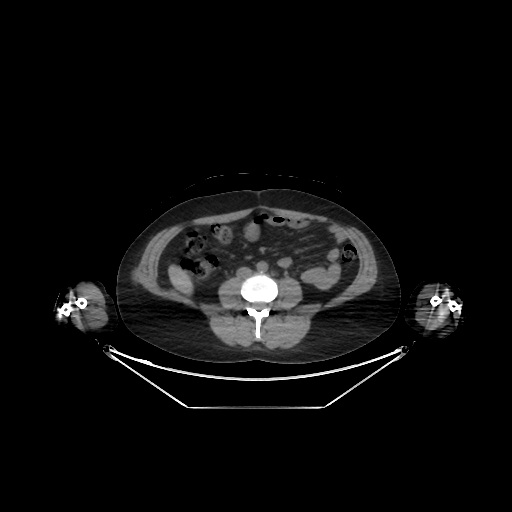

CT
liver:
  - x1=168, y1=265, x2=192, y2=294